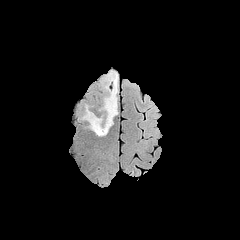
FLAIR MR image.
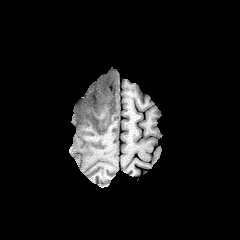
T1-weighted MRI of the same slice.
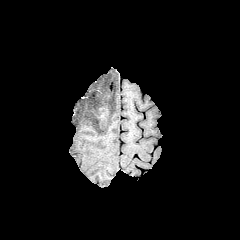
Post-contrast T1-weighted MR image of the same slice.
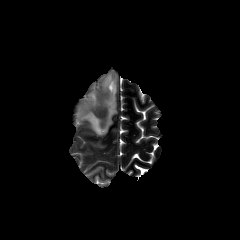
T2-weighted MR image.
Brain. Image size 240x240.
Edema — <box>83,70,118,136</box>.